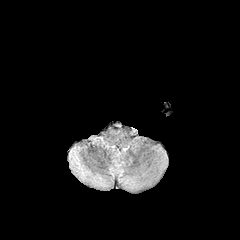
FLAIR MR.
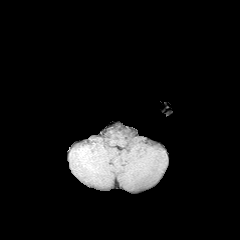
T1-weighted magnetic resonance of the same slice.
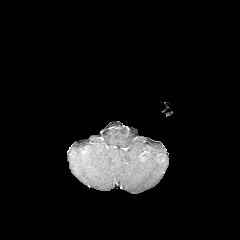
Post-contrast T1-weighted MR image of the same slice.
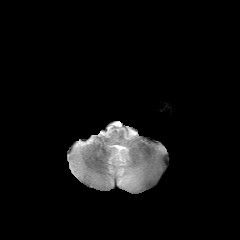
T2-weighted MRI of the same slice.
Head.
The edema appears at (108,142,137,185).